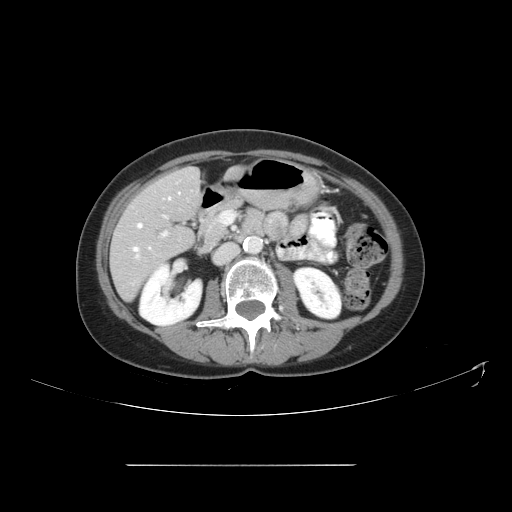
CT slice; Image size 512x512
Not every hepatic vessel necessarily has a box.
{"hepatic_vessel": ["bbox=[131, 206, 133, 207]", "bbox=[133, 247, 139, 258]", "bbox=[137, 223, 142, 227]", "bbox=[178, 192, 180, 193]", "bbox=[163, 215, 168, 218]", "bbox=[148, 247, 151, 249]", "bbox=[168, 197, 170, 200]"]}